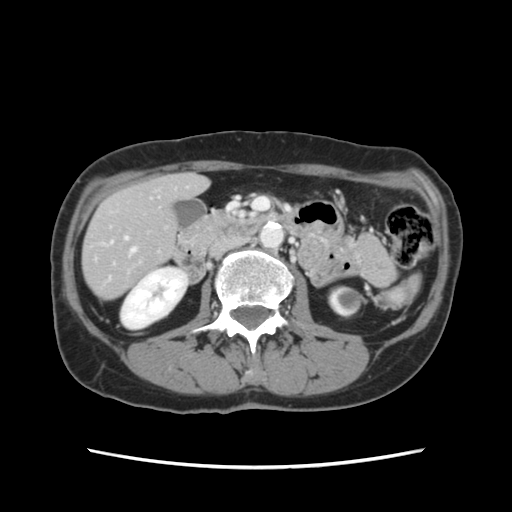

Computed tomography; Image size 512x512
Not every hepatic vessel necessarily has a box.
Hepatic vessel — [131,248,135,252], [125,236,127,239].